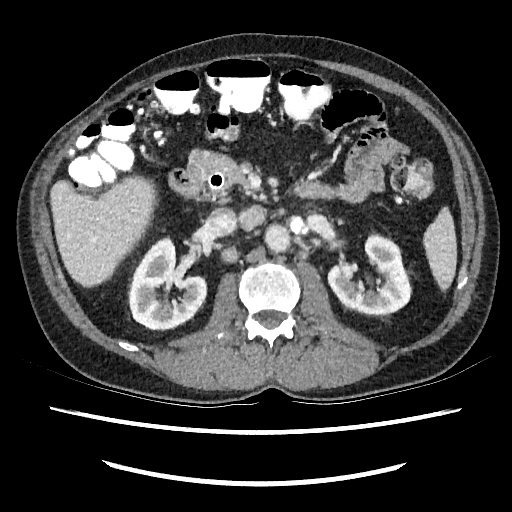 Computed tomography
Kidney at x1=328, y1=236, x2=410, y2=313; x1=130, y1=240, x2=205, y2=329.
Liver at x1=51, y1=176, x2=153, y2=284.